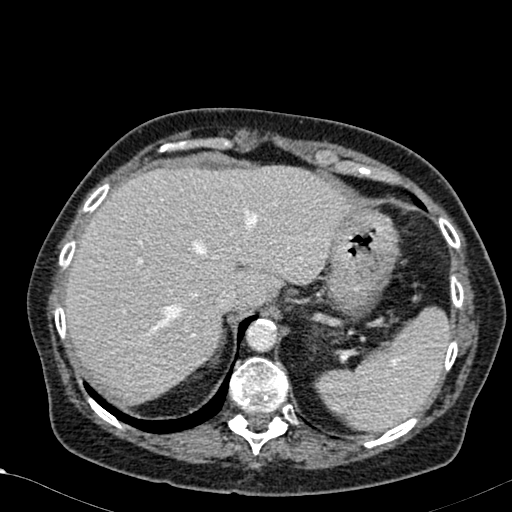
512x512 px, CT slice, Liver
Liver = region(66, 166, 347, 402).